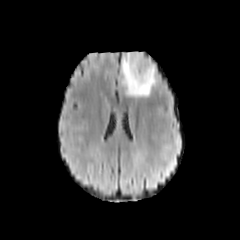
FLAIR magnetic resonance.
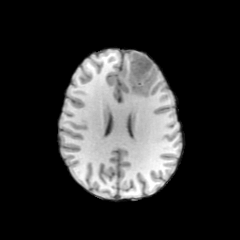
T1-weighted MRI.
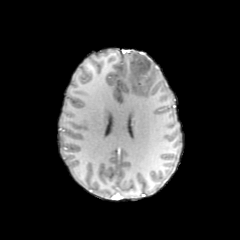
Same slice, post-contrast T1-weighted magnetic resonance.
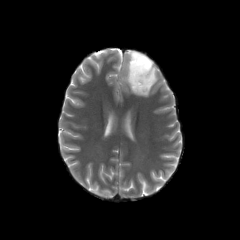
Same slice, T2-weighted MR image.
240x240 px
Edema: (x1=121, y1=51, x2=143, y2=96), (x1=150, y1=60, x2=155, y2=81).
Non-enhancing tumor core: (x1=129, y1=53, x2=154, y2=96).